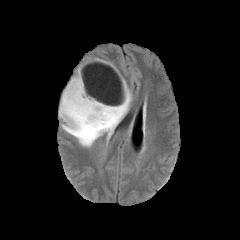
FLAIR magnetic resonance.
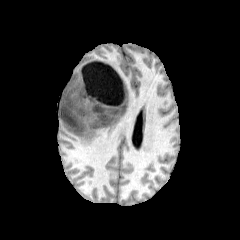
T1-weighted MR image.
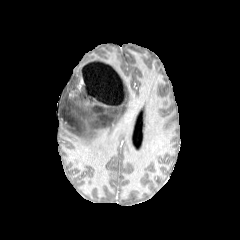
Post-contrast T1-weighted MRI.
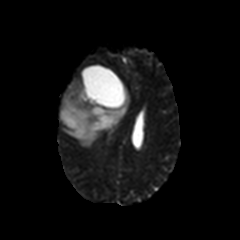
T2-weighted MRI.
240x240.
<segmentation>
  <non-enhancing_tumor_core>(x1=76, y1=80, x2=120, y2=126), (x1=61, y1=108, x2=82, y2=131)</non-enhancing_tumor_core>
  <edema>(x1=58, y1=72, x2=131, y2=147)</edema>
</segmentation>